Image size 240x240; Head
FLAIR magnetic resonance.
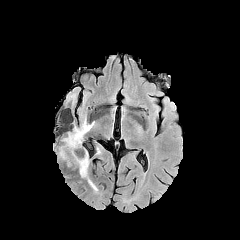
T1-weighted MR image.
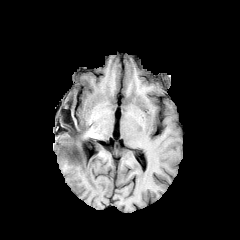
Post-contrast T1-weighted magnetic resonance.
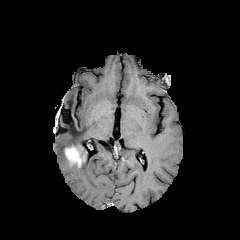
T2-weighted MR.
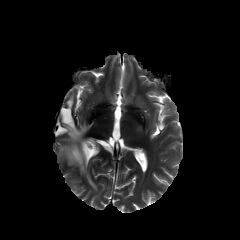
edema: l=79, t=154, r=97, b=192; l=66, t=92, r=77, b=105; l=58, t=146, r=66, b=159; l=62, t=115, r=93, b=151 | non-enhancing tumor core: l=70, t=144, r=87, b=157 | enhancing tumor: l=64, t=146, r=85, b=166